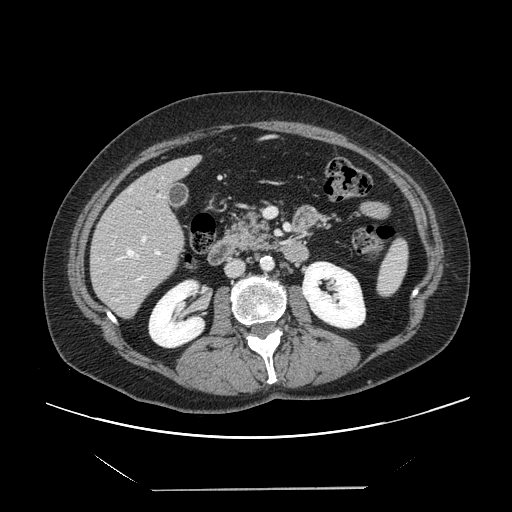 Computed tomography.
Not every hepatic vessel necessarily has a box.
<segmentation>
  <hepatic_vessel>left=134, top=275, right=145, bottom=282; left=141, top=235, right=146, bottom=243; left=157, top=194, right=162, bottom=197; left=154, top=249, right=160, bottom=255; left=114, top=247, right=138, bottom=261; left=111, top=242, right=114, bottom=243; left=115, top=283, right=116, bottom=285; left=97, top=258, right=102, bottom=260</hepatic_vessel>
</segmentation>